MRI. 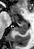 The posterior hippocampus lies within (x1=15, y1=23, x2=27, y2=34). 3 anterior hippocampus regions appear at (x1=20, y1=21, x2=27, y2=22), (x1=16, y1=19, x2=18, y2=22), (x1=11, y1=14, x2=14, y2=21).